FLAIR MR.
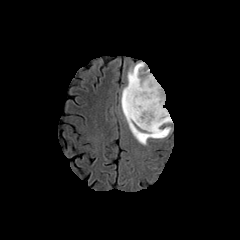
T1-weighted magnetic resonance.
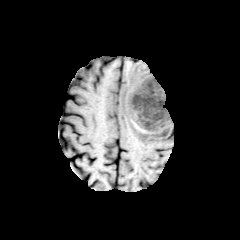
Post-contrast T1-weighted magnetic resonance.
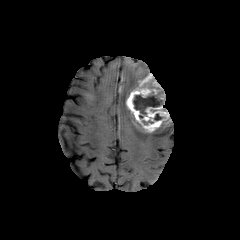
T2-weighted MR.
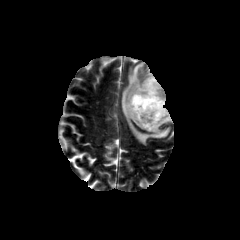
Brain.
The edema is at x1=120, y1=61, x2=171, y2=145. The enhancing tumor is bounded by x1=126, y1=73, x2=172, y2=134. The non-enhancing tumor core lies within x1=133, y1=95, x2=159, y2=114.